Image size 240x240; Head
FLAIR MR.
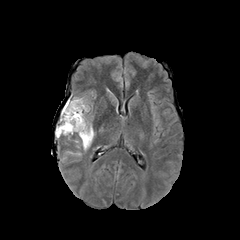
T1-weighted MR image.
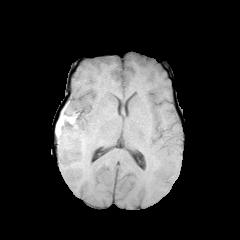
Post-contrast T1-weighted MR image.
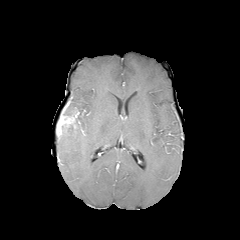
T2-weighted MR image.
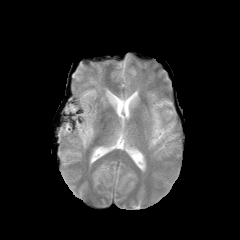
edema: left=66, top=151, right=81, bottom=156; left=63, top=94, right=94, bottom=151 | enhancing tumor: left=60, top=115, right=75, bottom=127 | non-enhancing tumor core: left=64, top=113, right=80, bottom=123; left=57, top=123, right=69, bottom=134